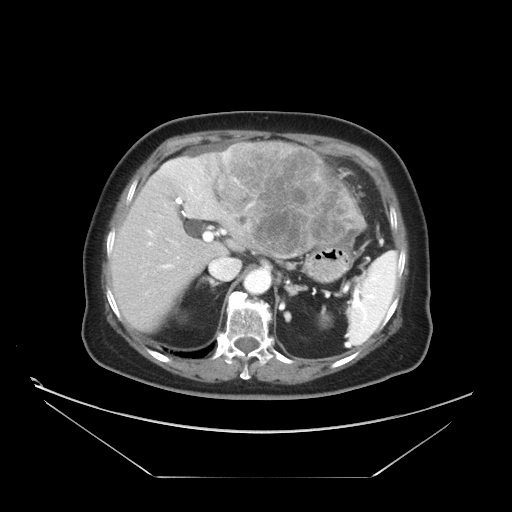 Image size 512x512. Liver. CT. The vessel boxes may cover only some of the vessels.
{"hepatic_vessel": [{"x1": 148, "y1": 230, "x2": 151, "y2": 234}, {"x1": 167, "y1": 238, "x2": 179, "y2": 246}], "liver_tumor": [{"x1": 218, "y1": 142, "x2": 364, "y2": 258}]}